CT | Slice 487/871 | Liver | Field of view 380x380 mm

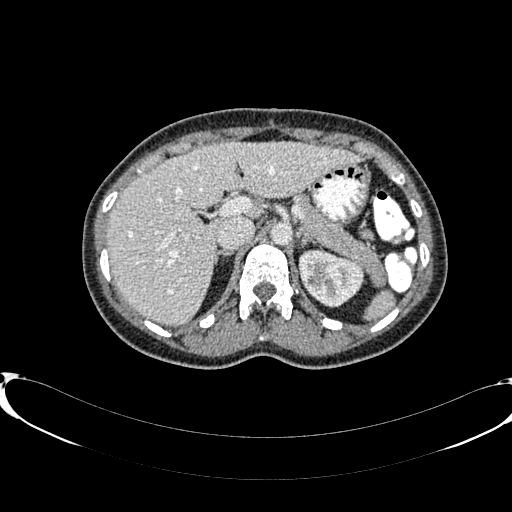

kidney: (300, 251, 361, 305) | liver: (249, 204, 262, 217), (106, 142, 363, 324)